MRI slice; Hippocampus; Image size 36x47

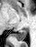

<segmentation>
  <posterior_hippocampus>13:29:27:40</posterior_hippocampus>
</segmentation>